240x240 | Slice 111 of 155
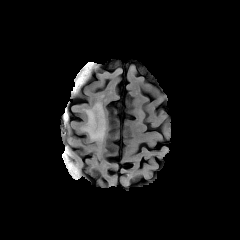
FLAIR magnetic resonance.
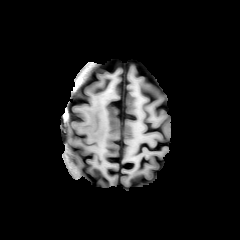
T1-weighted MRI of the same slice.
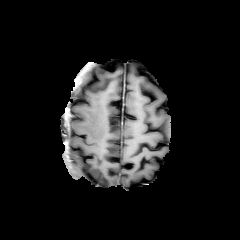
Same slice, post-contrast T1-weighted MR image.
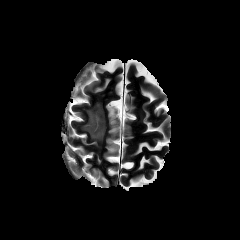
Same slice, T2-weighted MR image.
{"edema": ["(70, 162, 79, 176)", "(84, 103, 105, 140)"]}